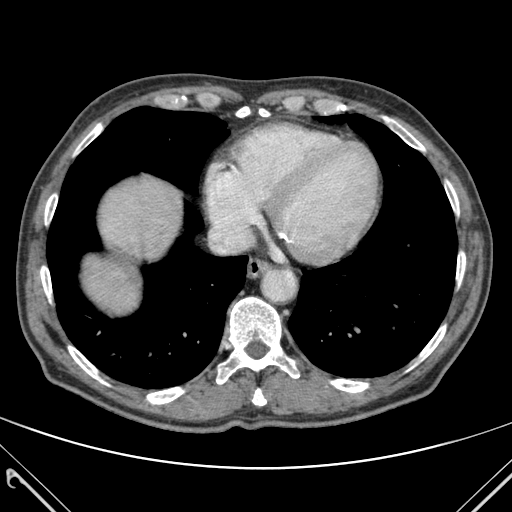
CT scan slice.
Bone = box(419, 325, 445, 361); box(40, 264, 51, 302); box(257, 108, 269, 116); box(216, 297, 299, 383); box(147, 387, 183, 404); box(445, 181, 459, 214); box(68, 346, 108, 385); box(236, 107, 254, 117); box(45, 193, 57, 224); box(75, 124, 102, 153); box(331, 379, 367, 392); box(252, 388, 266, 405); box(381, 116, 424, 150); box(456, 252, 465, 285).
Liver = box(83, 256, 138, 312); box(99, 180, 181, 259).
Lung = box(289, 114, 457, 377); box(46, 106, 247, 388).